Slice 102/155; Brain; Image size 240x240
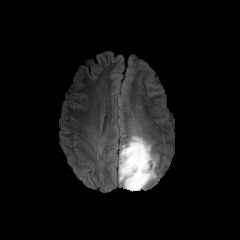
FLAIR MR.
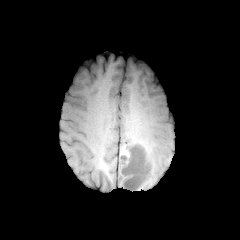
T1-weighted MR.
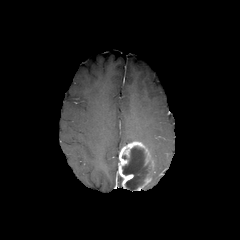
Post-contrast T1-weighted MR image.
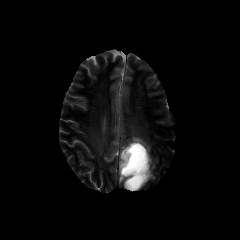
T2-weighted MR image.
- edema: region(118, 129, 158, 181)
- enhancing tumor: region(118, 141, 154, 190)
- non-enhancing tumor core: region(122, 146, 150, 190)